CT slice | 512x512 | Slice index 103 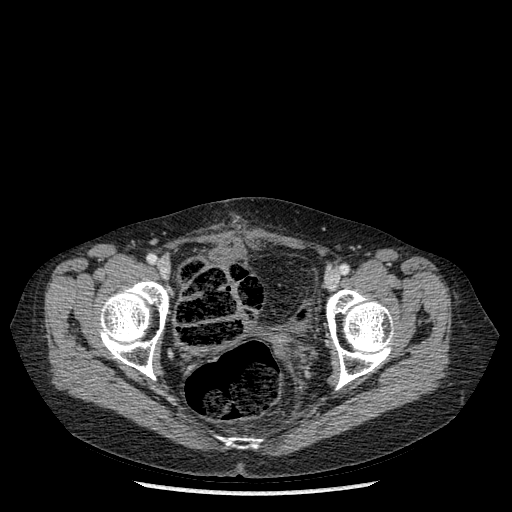

Annotated regions:
* bone: 220:437:261:448, 326:289:393:389, 97:279:168:380